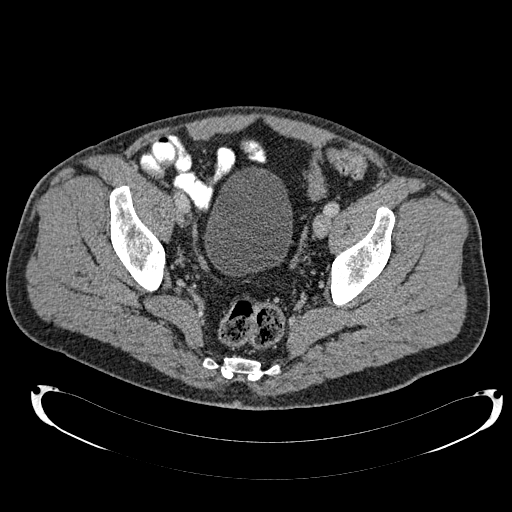
Pelvis. CT. The urinary bladder lies within 203,166,292,275.